MRI. Slice 12/38. Hippocampus.
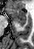
anterior hippocampus: 7 9 26 22 | posterior hippocampus: 20 23 24 26